FLAIR MR image.
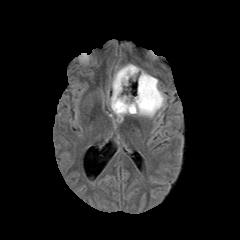
T1-weighted magnetic resonance.
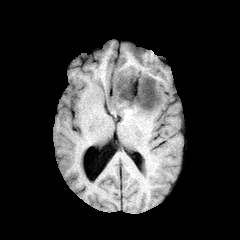
Post-contrast T1-weighted MR image.
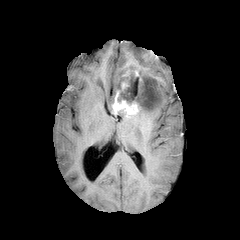
T2-weighted MRI.
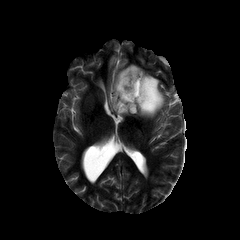
<segmentation>
  <non-enhancing_tumor_core><bbox>117, 70, 143, 105</bbox></non-enhancing_tumor_core>
  <edema><bbox>123, 78, 135, 93</bbox>, <bbox>109, 113, 127, 123</bbox>, <bbox>138, 68, 167, 118</bbox>, <bbox>106, 64, 139, 109</bbox></edema>
  <enhancing_tumor><bbox>112, 90, 139, 114</bbox></enhancing_tumor>
</segmentation>